FLAIR magnetic resonance.
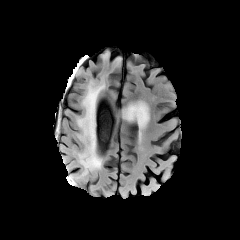
T1-weighted MR.
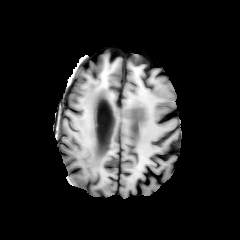
Post-contrast T1-weighted magnetic resonance.
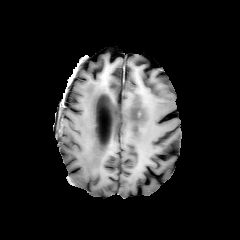
T2-weighted MRI.
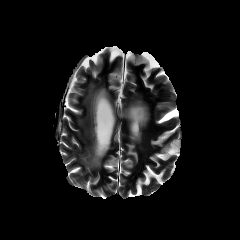
Head.
Edema — {"x1": 77, "y1": 84, "x2": 104, "y2": 175}.